240x240 px. Field of view 240 mm wide, 1.00 mm slice spacing.
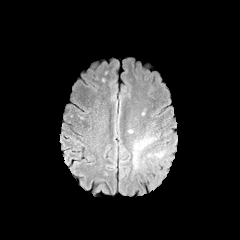
FLAIR MR.
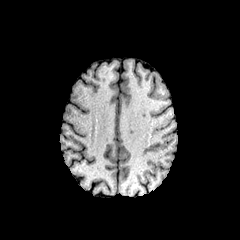
T1-weighted MR.
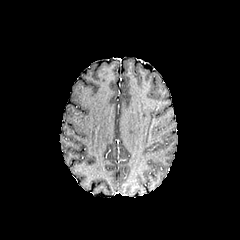
Post-contrast T1-weighted MR of the same slice.
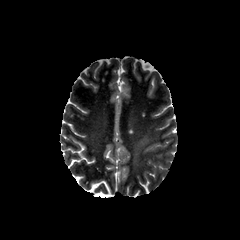
Same slice, T2-weighted MR image.
* edema: x1=133 y1=136 x2=154 y2=168